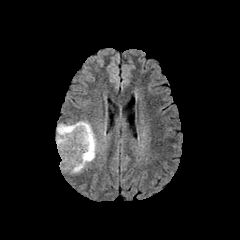
FLAIR MRI.
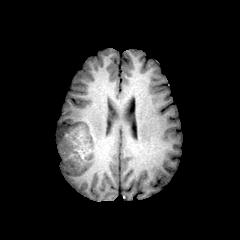
Same slice, T1-weighted MR image.
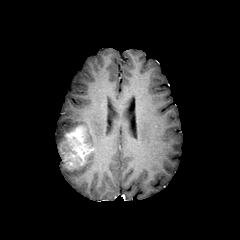
Post-contrast T1-weighted MR image.
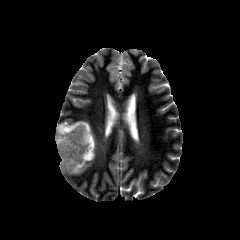
T2-weighted MR.
Head
Findings:
* non-enhancing tumor core: bbox(58, 123, 69, 150); bbox(70, 125, 94, 149)
* edema: bbox(66, 120, 98, 173); bbox(56, 123, 66, 152)
* enhancing tumor: bbox(64, 128, 92, 169)